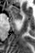
35x53 px. MR.
Segmented structures:
* anterior hippocampus: (x1=8, y1=5, x2=21, y2=19)